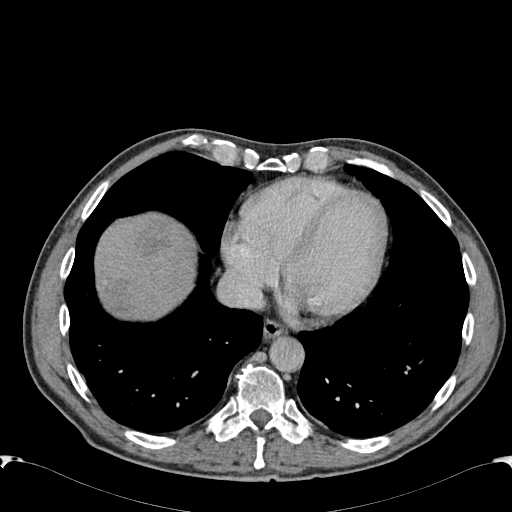

CT
The liver is bounded by (95,215,196,320). 2 hepatic lesion regions appear at (107,280,125,310), (140,229,166,252).